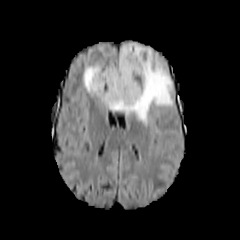
FLAIR MRI.
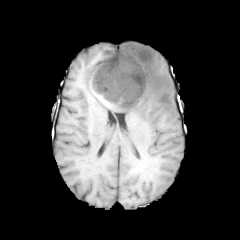
T1-weighted MR image.
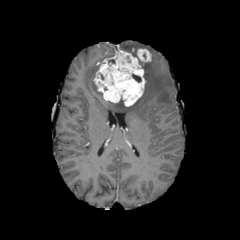
Post-contrast T1-weighted MRI.
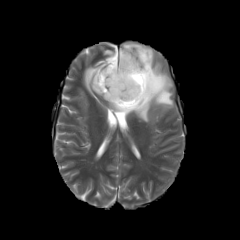
T2-weighted MRI.
Image size 240x240
<segmentation>
  <non-enhancing_tumor_core>(132,74,141,82)</non-enhancing_tumor_core>
  <enhancing_tumor>(136,49,151,61), (93,50,145,106)</enhancing_tumor>
  <edema>(84,42,172,126)</edema>
</segmentation>